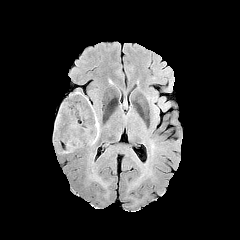
FLAIR MRI.
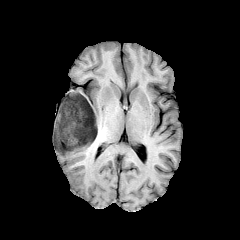
Same slice, T1-weighted magnetic resonance.
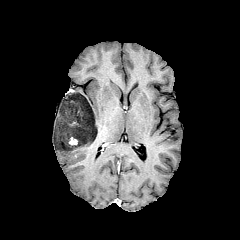
Post-contrast T1-weighted magnetic resonance.
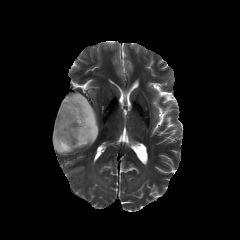
T2-weighted magnetic resonance.
240x240 px. Head.
The non-enhancing tumor core is located at x1=54, y1=94, x2=97, y2=150. The enhancing tumor is at x1=68, y1=136, x2=77, y2=145. 2 edema regions are bounded by x1=53, y1=138, x2=76, y2=153; x1=92, y1=107, x2=100, y2=136.